CT slice; Slice index 48 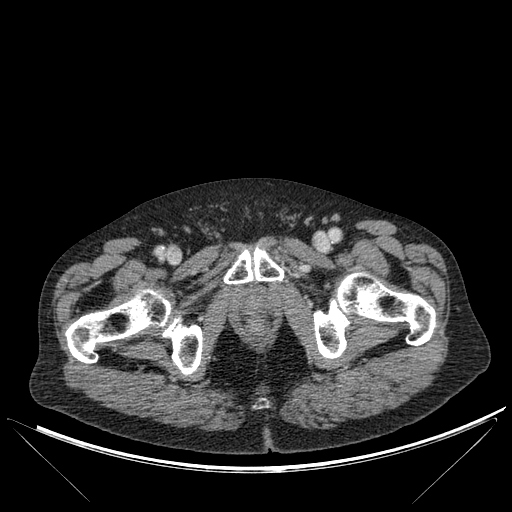

* bone: region(314, 272, 435, 358); region(65, 289, 202, 374); region(224, 246, 283, 284)